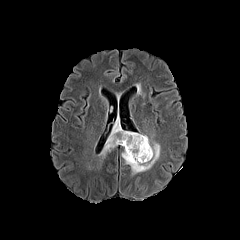
FLAIR MR image.
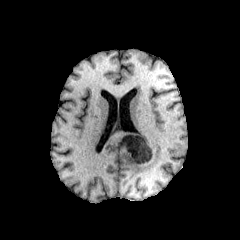
T1-weighted MR image.
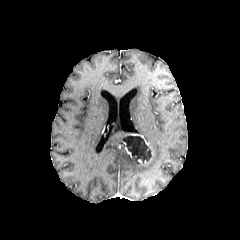
Post-contrast T1-weighted MR of the same slice.
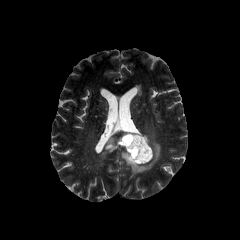
T2-weighted MR image.
non-enhancing tumor core: <bbox>118, 134, 152, 163</bbox> | edema: <bbox>121, 128, 160, 175</bbox>, <bbox>99, 130, 119, 157</bbox>